CT scan slice, Field of view 381 mm wide, 1.50 mm slice spacing 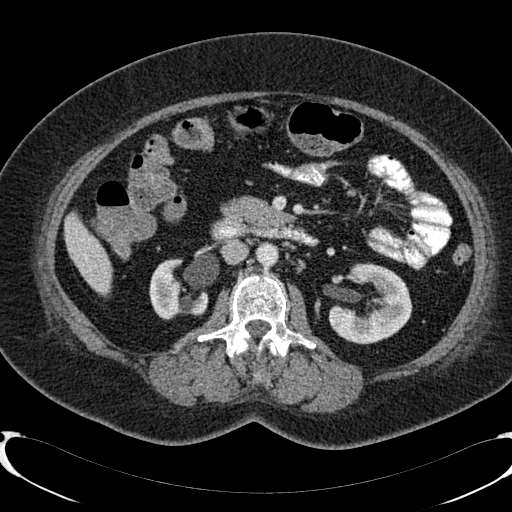
• kidney: x1=329 y1=265 x2=411 y2=343, x1=148 y1=260 x2=208 y2=318
• liver: x1=65 y1=216 x2=110 y2=293